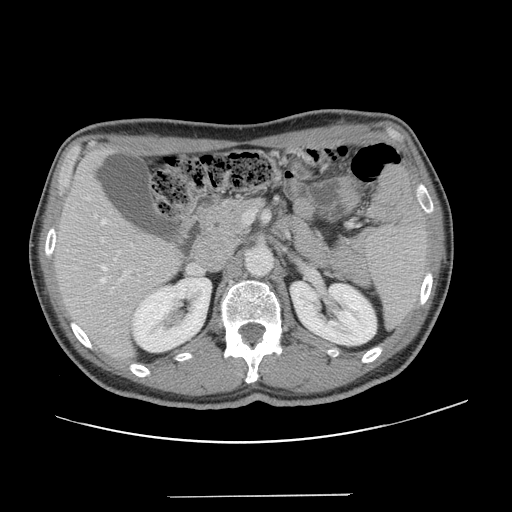
Computed tomography
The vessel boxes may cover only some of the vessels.
<segmentation>
  <hepatic_vessel>rect(100, 278, 105, 282); rect(100, 238, 103, 241); rect(110, 292, 111, 293); rect(118, 270, 130, 282); rect(87, 197, 89, 199); rect(114, 258, 116, 261); rect(101, 219, 105, 223); rect(131, 245, 132, 247); rect(102, 266, 106, 270)</hepatic_vessel>
</segmentation>